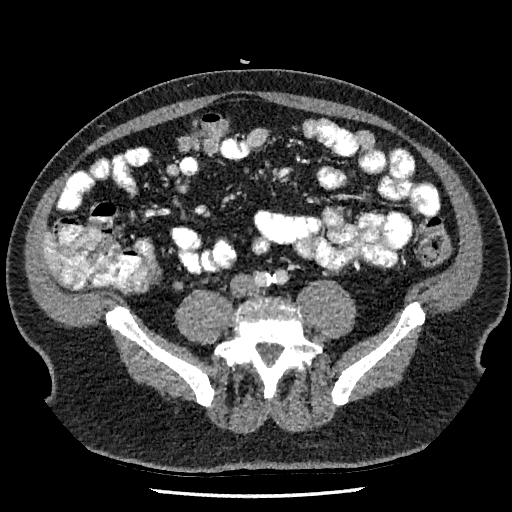
CT slice
<segmentation>
  <liver>x1=44, y1=234, x2=58, y2=271</liver>
</segmentation>